CT scan slice, Slice 14 of 605
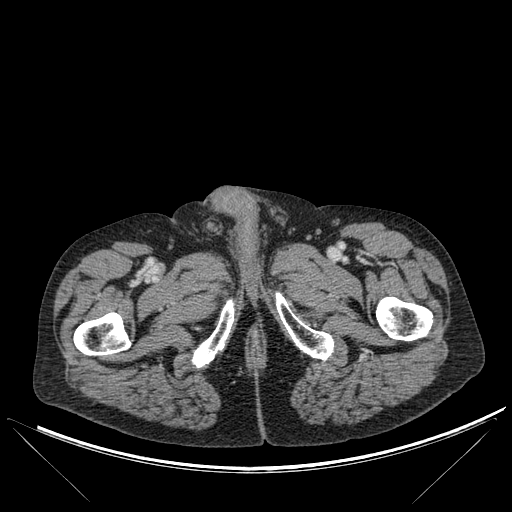

4 bone regions are located at <bbox>73, 312, 130, 355</bbox>, <bbox>275, 292, 333, 360</bbox>, <bbox>192, 300, 234, 367</bbox>, <bbox>376, 297, 432, 340</bbox>.